Liver; Computed tomography; Slice 50/131; 512x512
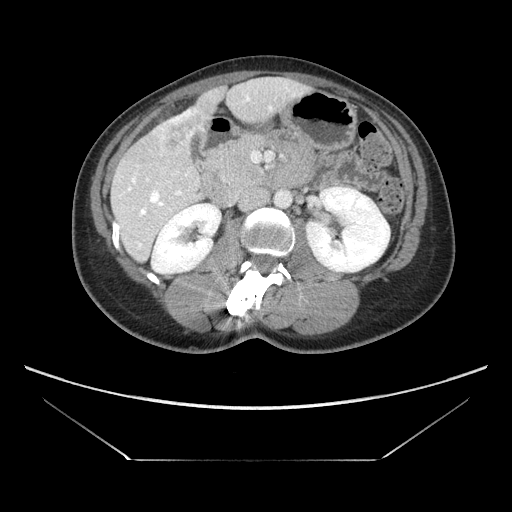 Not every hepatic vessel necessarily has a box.
* liver tumor: bbox(153, 107, 202, 158)